Brain | Image width 240 mm
FLAIR magnetic resonance.
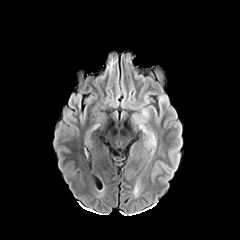
T1-weighted MRI.
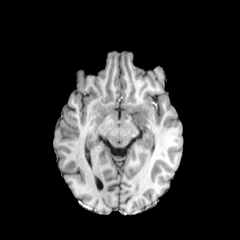
Post-contrast T1-weighted MRI.
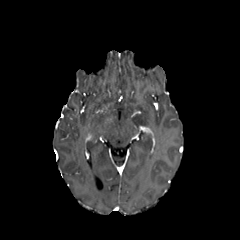
T2-weighted MR image.
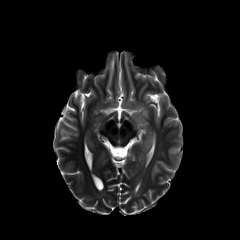
- edema: [142,133,152,155], [121,79,158,126]